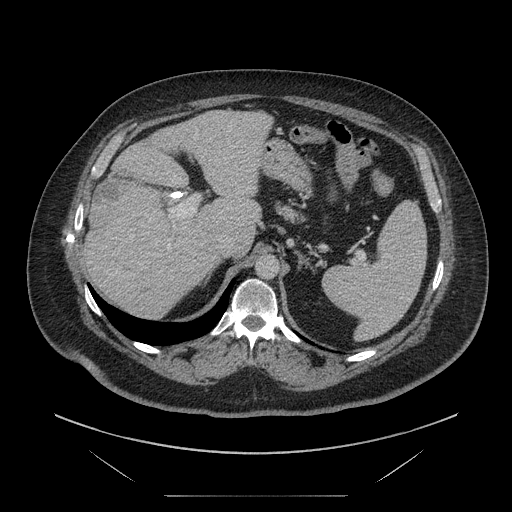

Liver. Computed tomography. 512x512. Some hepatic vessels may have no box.
hepatic_vessel:
  - 169 194 199 220
  - 167 238 169 240
  - 174 225 175 227
  - 168 244 169 245
  - 213 160 219 164
  - 171 199 172 201
liver_tumor:
  - 95 178 154 206